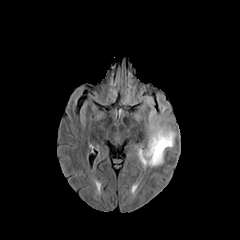
FLAIR MR image.
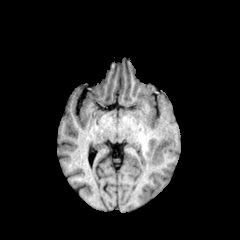
T1-weighted magnetic resonance of the same slice.
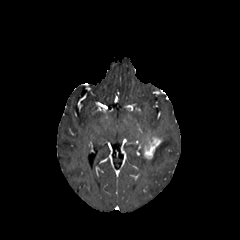
Post-contrast T1-weighted MRI.
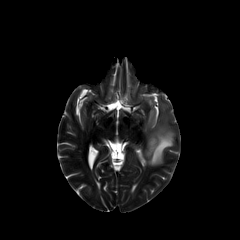
T2-weighted MR of the same slice.
240x240 px, Brain
{
  "edema": [
    "138, 122, 174, 165"
  ],
  "enhancing_tumor": [
    "142, 133, 160, 158"
  ]
}